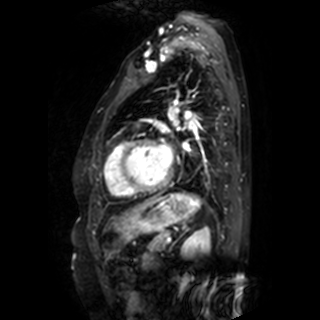 Magnetic resonance, Heart
The left atrium is at <bbox>159, 145, 173, 163</bbox>.